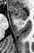

MR. Medial temporal lobe.
{
  "anterior_hippocampus": [
    "8,6,27,20"
  ]
}